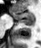
Hippocampus; MRI

The posterior hippocampus is at l=14, t=17, r=34, b=25. The anterior hippocampus is located at l=12, t=12, r=34, b=16.